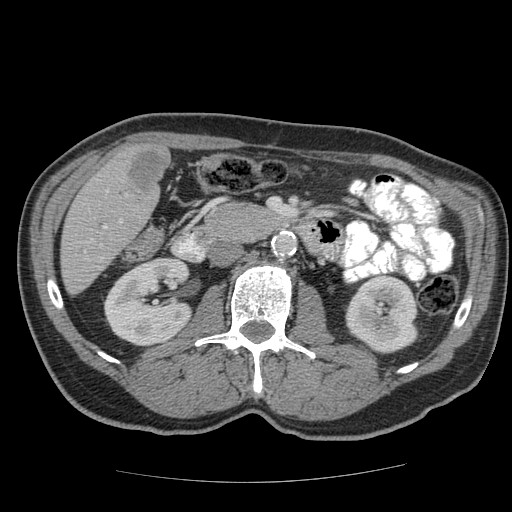
Liver, Computed tomography
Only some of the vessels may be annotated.
Annotated regions:
* liver tumor: 127, 150, 167, 190
* hepatic vessel: 103, 226, 106, 229; 125, 194, 126, 195